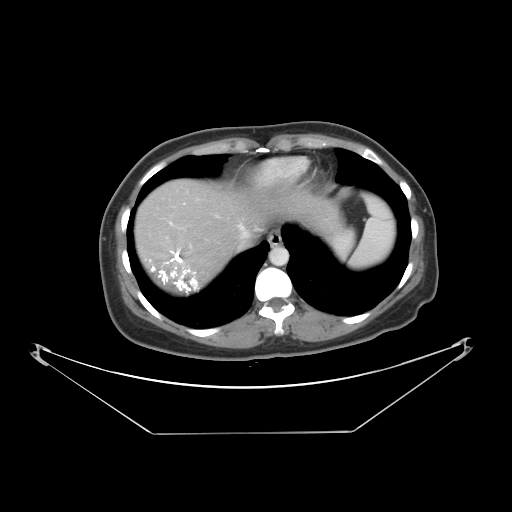

512x512. Computed tomography.

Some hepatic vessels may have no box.
Segmented structures:
* hepatic vessel: [x1=246, y1=241, x2=248, y2=244], [x1=165, y1=219, x2=184, y2=230], [x1=215, y1=215, x2=219, y2=217], [x1=238, y1=222, x2=248, y2=238]
* liver tumor: [x1=144, y1=245, x2=202, y2=292]